Image size 512x512; CT slice
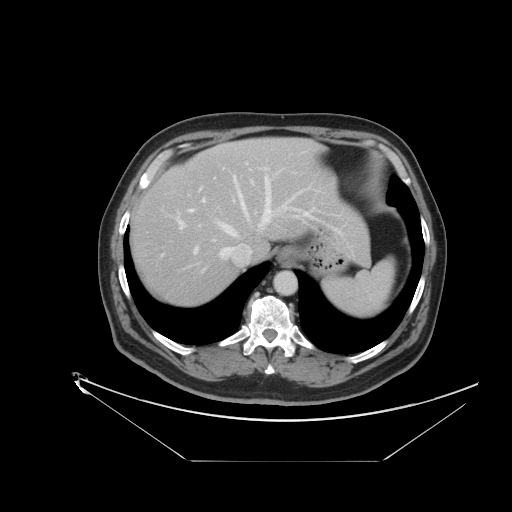
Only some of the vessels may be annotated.
partial: true
hepatic_vessel:
  # 15 of 16 shown
  - 233 175 248 220
  - 217 222 239 237
  - 194 247 198 253
  - 213 239 215 241
  - 277 189 315 218
  - 199 188 201 190
  - 245 163 247 164
  - 257 175 275 230
  - 333 228 342 234
  - 262 167 268 169
  - 251 180 252 184
  - 202 198 205 201
  - 176 211 184 228
  - 188 209 194 211
  - 220 244 251 261